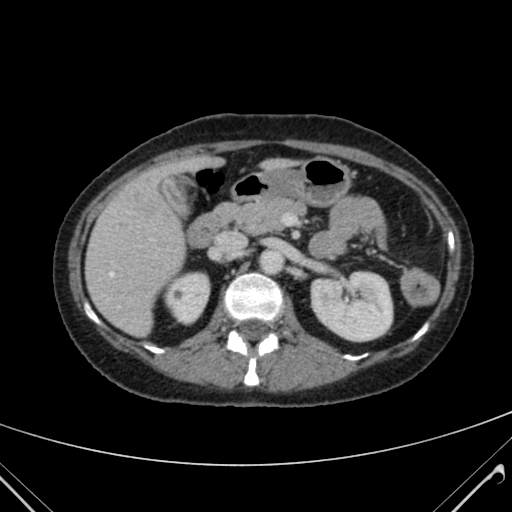

CT, Liver
Focal liver lesion: bbox=[140, 200, 161, 215].
Liver: bbox=[84, 164, 182, 334]; bbox=[199, 156, 217, 166].
Kidney: bbox=[312, 273, 391, 340]; bbox=[168, 274, 207, 320].